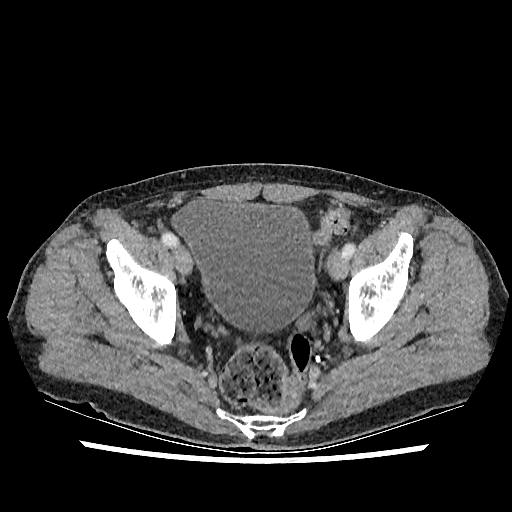

CT, Pelvis
The urinary bladder lies within (175,197,315,333).